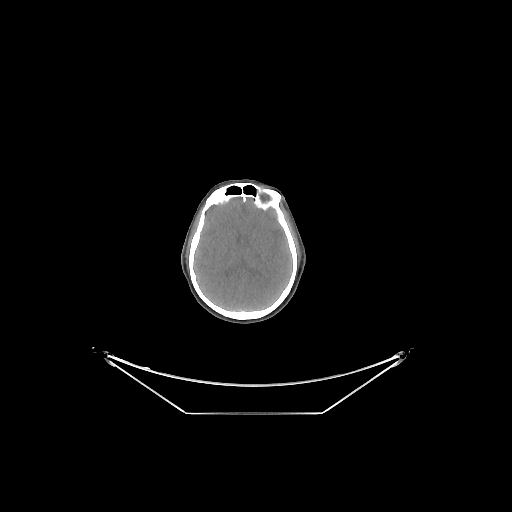
Head | CT

The brain appears at 193, 197, 292, 311.